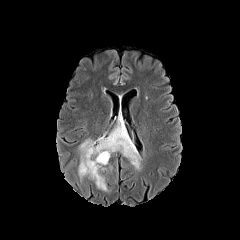
FLAIR magnetic resonance.
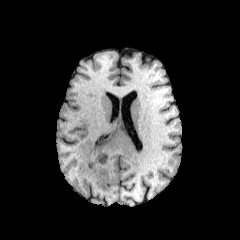
T1-weighted MR.
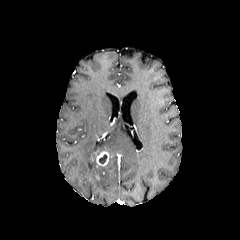
Same slice, post-contrast T1-weighted magnetic resonance.
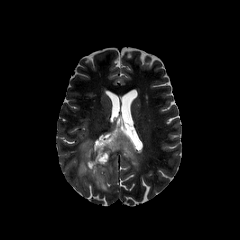
T2-weighted MR of the same slice.
Brain
enhancing_tumor:
  - [x1=97, y1=151, x2=108, y2=166]
non-enhancing_tumor_core:
  - [x1=98, y1=154, x2=107, y2=164]
edema:
  - [x1=78, y1=118, x2=141, y2=190]